CT scan slice
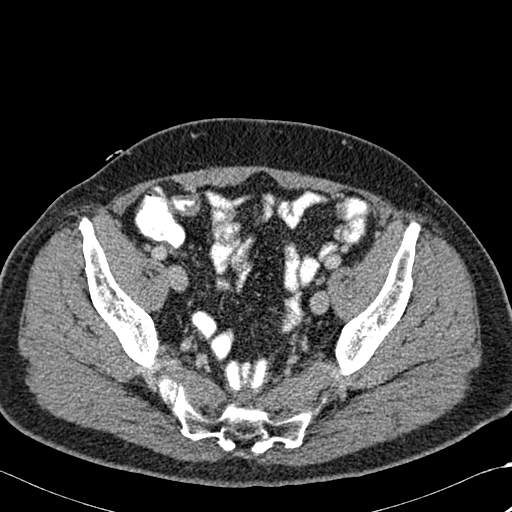

Bone — [x1=80, y1=218, x2=158, y2=371], [x1=159, y1=377, x2=311, y2=454], [x1=336, y1=222, x2=419, y2=375].